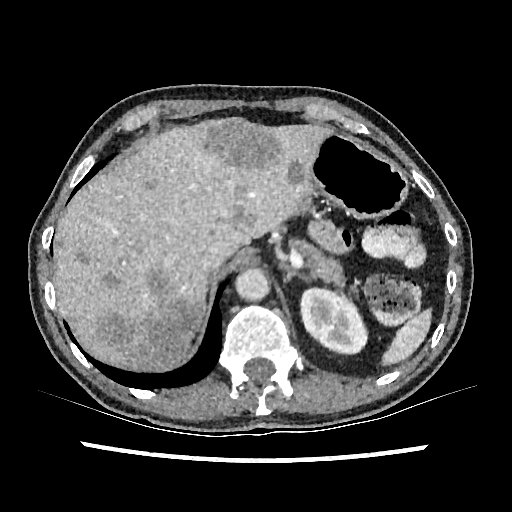 Liver; 512x512 px; CT image
liver: box=[56, 123, 330, 368] | liver lesion: box=[202, 120, 281, 170]; box=[101, 271, 123, 288]; box=[95, 270, 201, 368]; box=[232, 188, 254, 225]; box=[76, 248, 90, 264]; box=[287, 159, 308, 184]; box=[143, 179, 157, 189] | kidney: box=[301, 289, 366, 352]